Image size 240x240; Slice 95/155
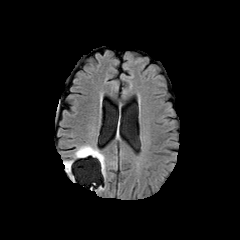
FLAIR MRI.
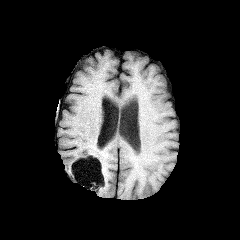
T1-weighted magnetic resonance.
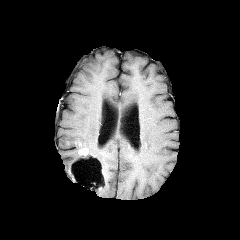
Post-contrast T1-weighted MRI.
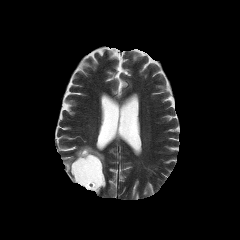
T2-weighted MRI of the same slice.
edema: left=64, top=158, right=74, bottom=172; left=72, top=144, right=105, bottom=179 | non-enhancing tumor core: left=72, top=149, right=103, bottom=173 | enhancing tumor: left=78, top=148, right=91, bottom=155